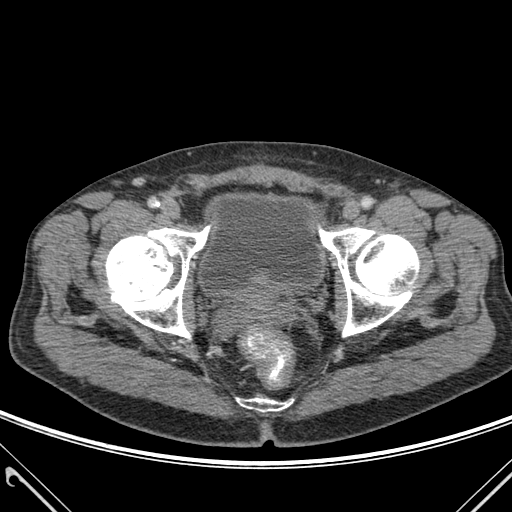 CT. Lower abdomen. <segmentation>
  <bone><box>241,398,291,411</box>, <box>319,227,418,336</box>, <box>106,226,209,338</box></bone>
  <urinary_bladder><box>200,198,321,291</box></urinary_bladder>
</segmentation>